CT image | 512x512 px | Slice 408/751
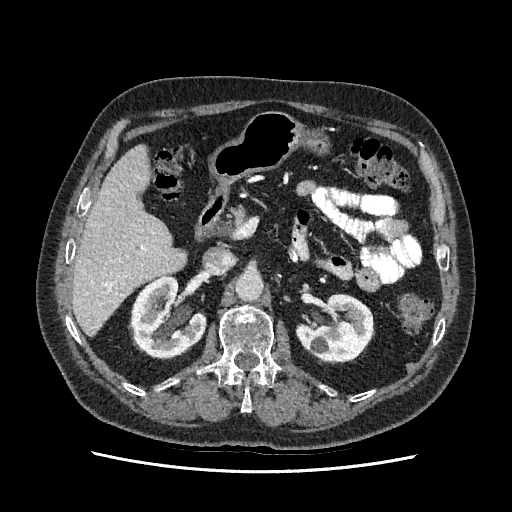
{"kidney": ["l=132, t=277, r=205, b=357", "l=297, t=294, r=372, b=361"], "liver": ["l=73, t=145, r=185, b=334"]}